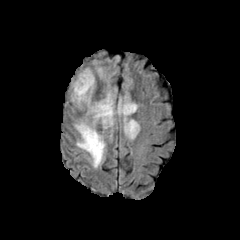
FLAIR MRI.
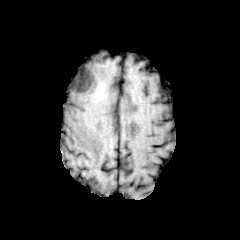
T1-weighted magnetic resonance.
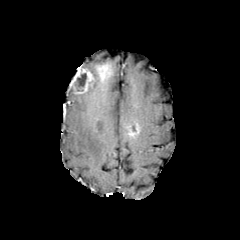
Post-contrast T1-weighted MR image.
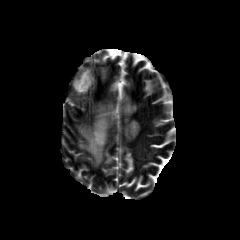
T2-weighted MR image.
The enhancing tumor appears at l=73, t=68, r=93, b=93. 3 edema regions appear at l=92, t=100, r=136, b=137; l=75, t=122, r=106, b=167; l=74, t=80, r=94, b=101. 2 non-enhancing tumor core regions are located at l=74, t=73, r=86, b=91; l=127, t=124, r=138, b=137.